Image size 240x240, Brain
FLAIR MRI.
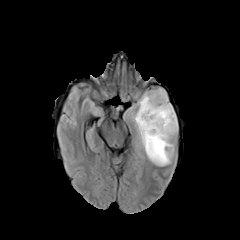
T1-weighted MR.
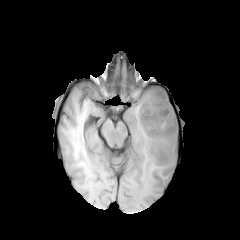
Post-contrast T1-weighted MRI.
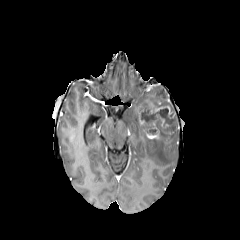
T2-weighted magnetic resonance.
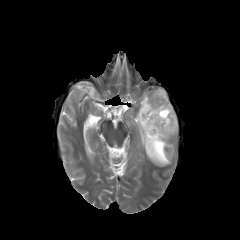
Edema — <bbox>129, 91, 178, 166</bbox>.
Non-enhancing tumor core — <bbox>138, 85, 178, 139</bbox>.